Abdomen | CT

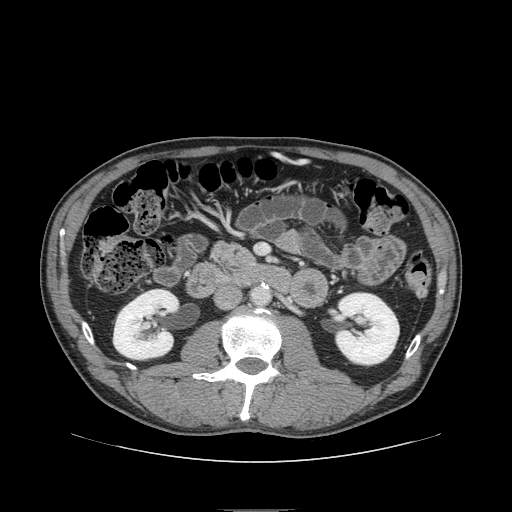 {"pancreas": ["bbox(211, 242, 255, 269)"]}